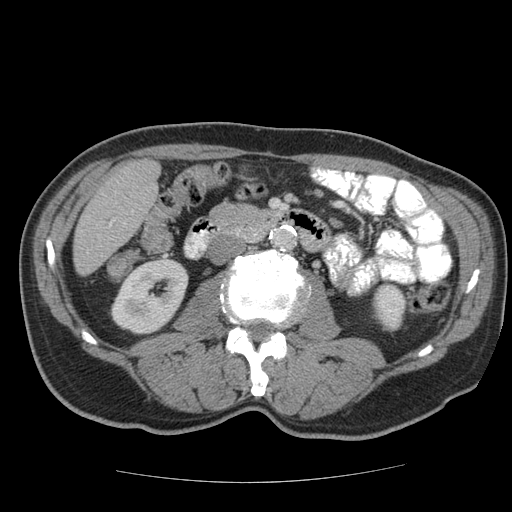

CT

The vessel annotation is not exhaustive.
<segmentation>
  <hepatic_vessel><bbox>109, 222, 111, 226</bbox></hepatic_vessel>
</segmentation>